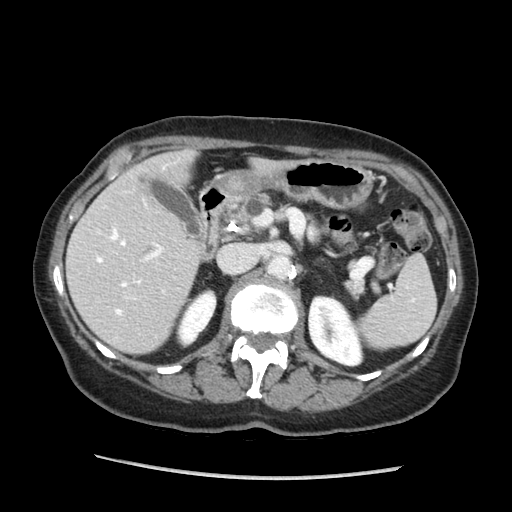
CT image | 512x512 px
Pancreas at box=[238, 194, 269, 221].